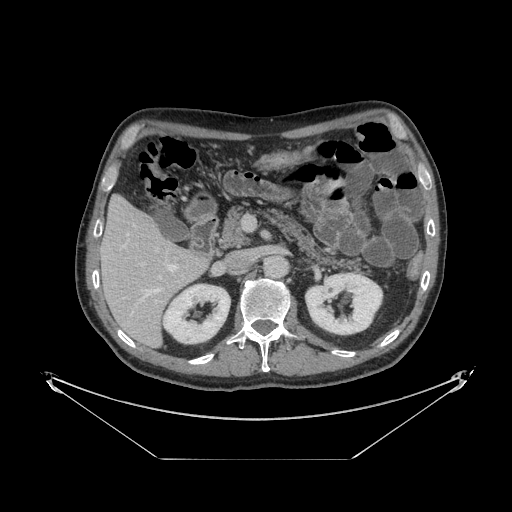
CT image
Findings:
• pancreas: [220, 205, 367, 271]